Image size 512x512; CT slice; Abdomen; Image width 380 mm

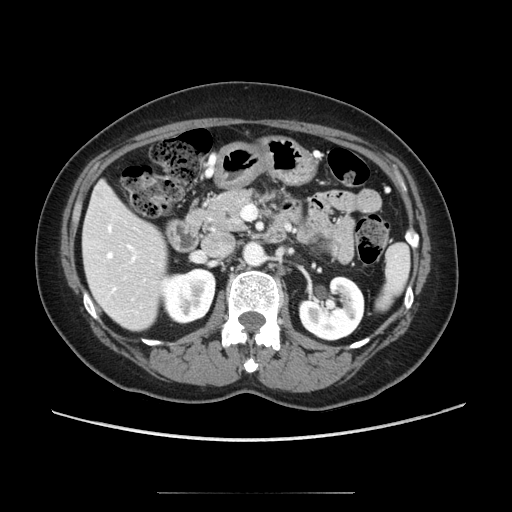

pancreas: <bbox>187, 189, 255, 231</bbox>